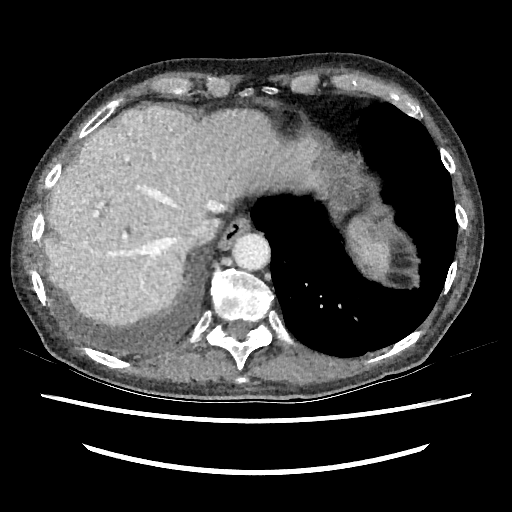

512x512 px, CT

liver:
  - (44, 106, 314, 323)